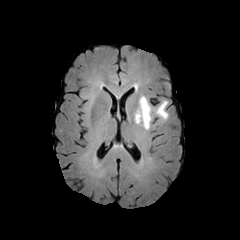
FLAIR MR image.
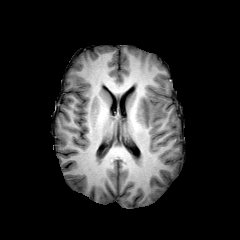
T1-weighted MR.
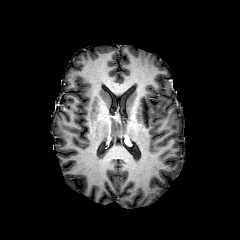
Same slice, post-contrast T1-weighted magnetic resonance.
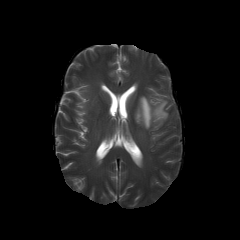
T2-weighted MRI of the same slice.
Brain
<segmentation>
  <edema>box(135, 95, 168, 129)</edema>
</segmentation>